Computed tomography
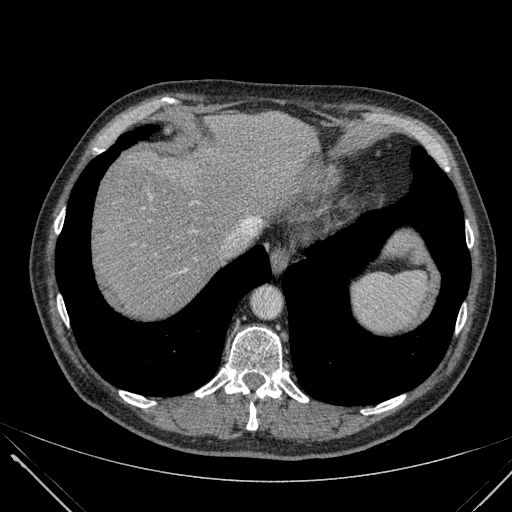 {
  "liver": [
    "(x1=93, y1=112, x2=329, y2=319)"
  ]
}